FLAIR MR image.
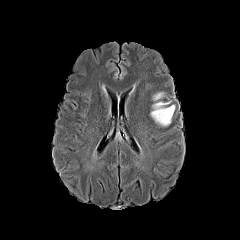
T1-weighted MRI.
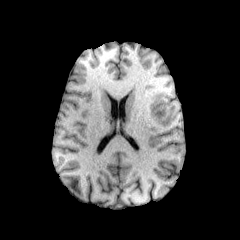
Post-contrast T1-weighted magnetic resonance.
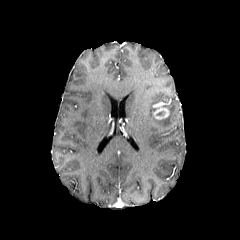
T2-weighted MR image.
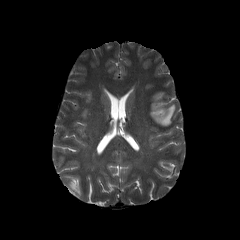
Brain
Enhancing tumor: bounding box box(152, 101, 170, 120).
Edema: bounding box box(150, 104, 176, 127); box(151, 92, 167, 102).